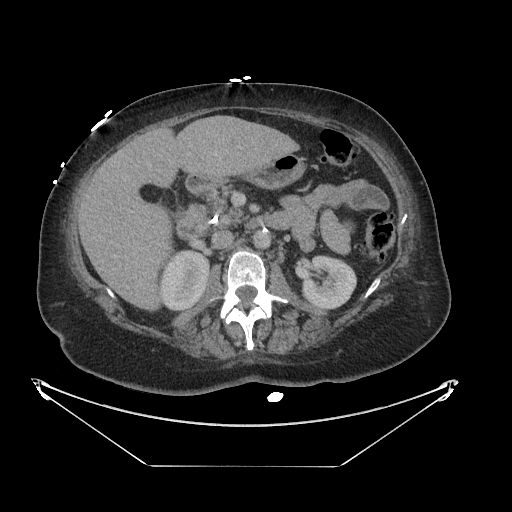
Image size 512x512; CT image

* pancreas: <bbox>209, 187, 240, 227</bbox>